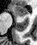

37x45 px, MRI slice
anterior hippocampus: <bbox>15, 6, 27, 15</bbox>